CT scan slice; Field of view 391 mm wide, 0.80 mm slice spacing; Slice index 338

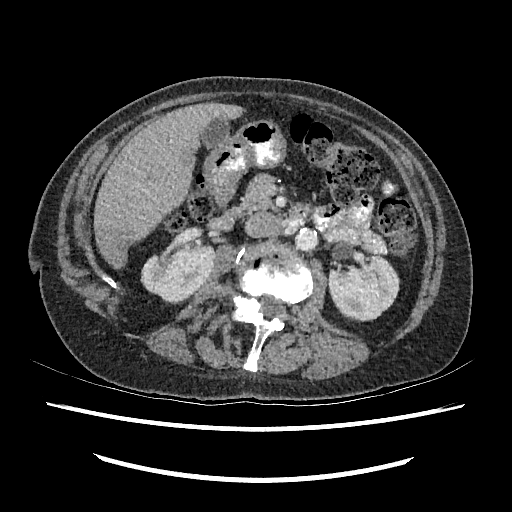 {
  "focal_liver_lesion": [
    "110:230:133:251"
  ],
  "kidney": [
    "141:246:215:301",
    "329:253:398:320"
  ],
  "liver": [
    "95:103:242:267"
  ]
}